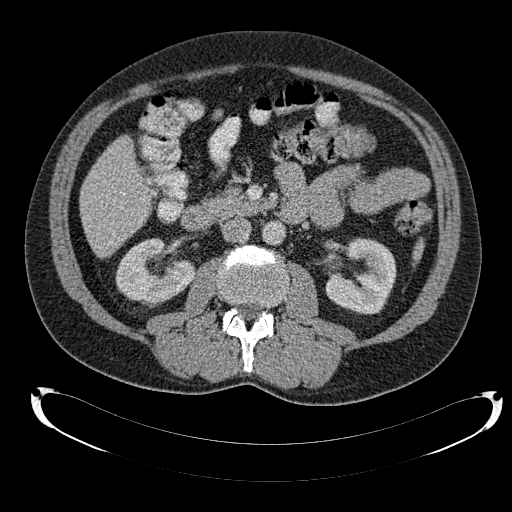 CT slice
2 kidney regions appear at 116 239 194 302, 326 239 395 313. The liver is located at 80 137 150 257.